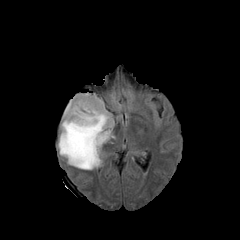
FLAIR MR image.
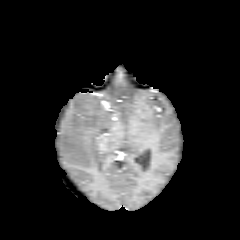
T1-weighted MR.
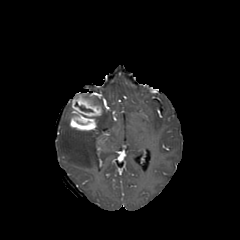
Same slice, post-contrast T1-weighted MRI.
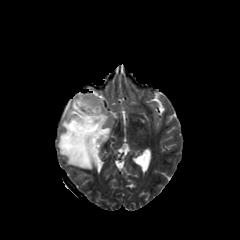
T2-weighted MRI.
Brain | 240x240
- non-enhancing tumor core: [x1=75, y1=102, x2=92, y2=111]
- edema: [x1=58, y1=99, x2=114, y2=169]
- enhancing tumor: [x1=69, y1=94, x2=102, y2=130]